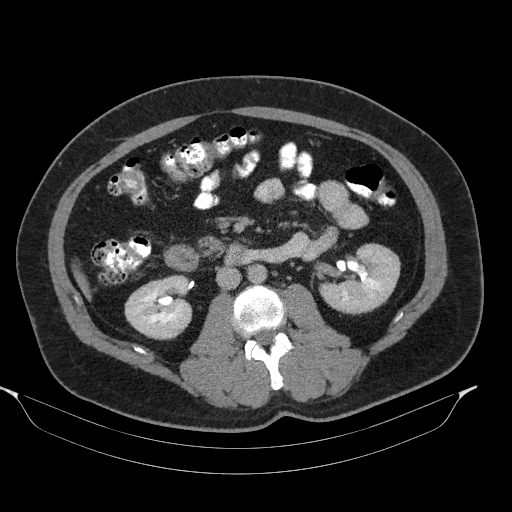 CT scan slice. 512x512 px. Abdomen.
The pancreas lies within box(197, 236, 223, 255).